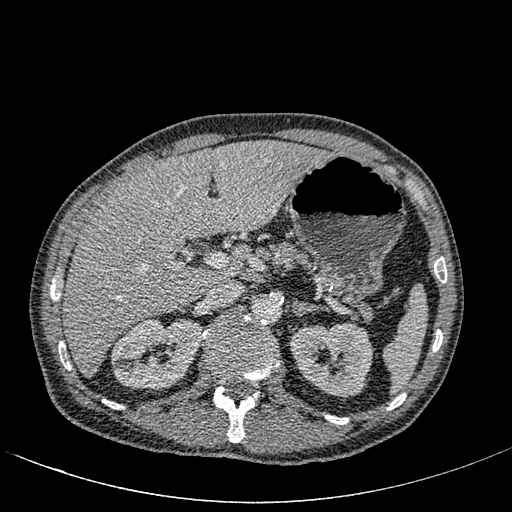
CT scan slice | Liver

<segmentation>
  <kidney>bbox(112, 319, 203, 389); bbox(290, 323, 372, 396)</kidney>
  <liver>bbox(62, 141, 329, 376)</liver>
</segmentation>